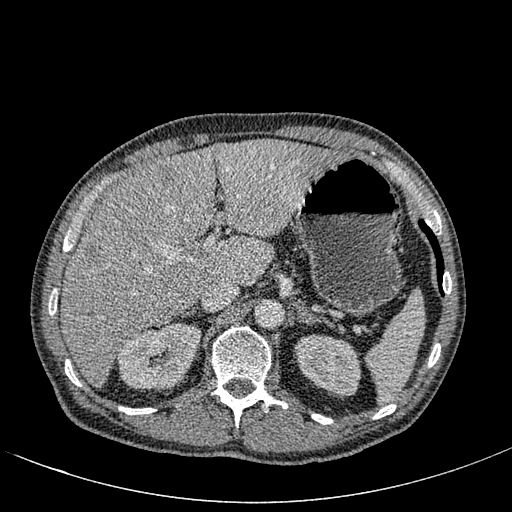
Image size 512x512, CT

Kidney — region(295, 335, 360, 394); region(117, 323, 200, 388).
Liver — region(60, 139, 346, 387).
Hepatic lesion — region(153, 162, 174, 182); region(213, 144, 224, 154); region(85, 241, 102, 264).